CT. Image width 350 mm. 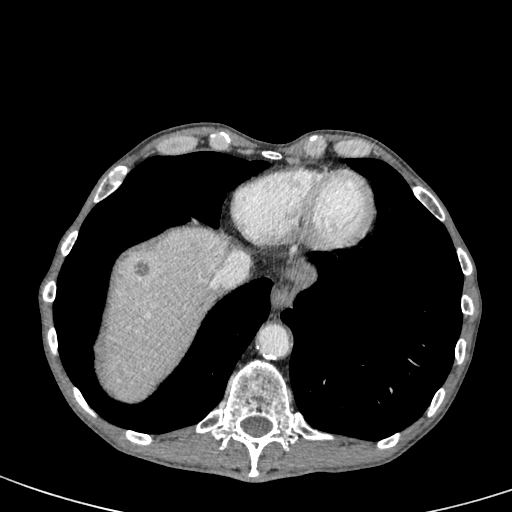 <segmentation>
  <hepatic_lesion><bbox>135, 262, 148, 275</bbox>, <bbox>287, 262, 315, 279</bbox></hepatic_lesion>
  <liver><bbox>287, 274, 315, 281</bbox>, <bbox>103, 228, 228, 402</bbox></liver>
</segmentation>